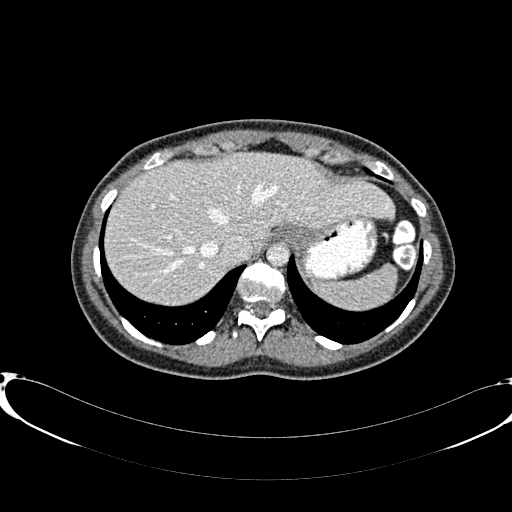
CT image. {"liver": ["106,153,394,305"]}